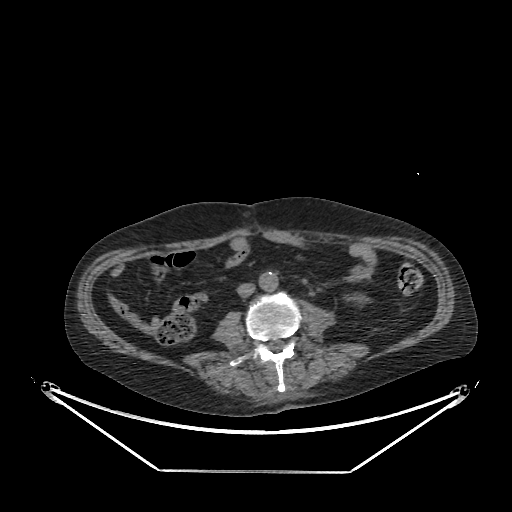
Computed tomography | Abdomen | Image size 512x512
The kidney is at 346:294:369:302.